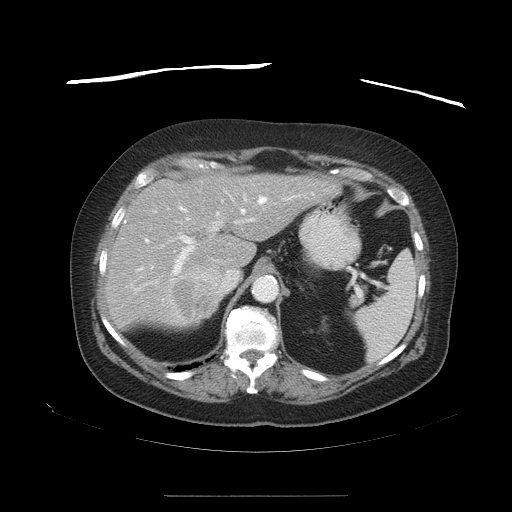 CT slice. Liver. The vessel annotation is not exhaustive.
The principal 15 hepatic vessel regions (of 21) appear at bbox=[212, 221, 221, 230]; bbox=[234, 218, 253, 223]; bbox=[243, 195, 246, 201]; bbox=[258, 196, 266, 205]; bbox=[285, 195, 299, 199]; bbox=[227, 194, 232, 199]; bbox=[130, 285, 144, 292]; bbox=[170, 233, 193, 280]; bbox=[152, 280, 157, 283]; bbox=[150, 265, 152, 269]; bbox=[135, 268, 142, 271]; bbox=[218, 270, 237, 295]; bbox=[179, 207, 186, 211]; bbox=[145, 239, 147, 242]; bbox=[240, 209, 244, 214]. The liver tumor is at bbox=[171, 274, 218, 323].